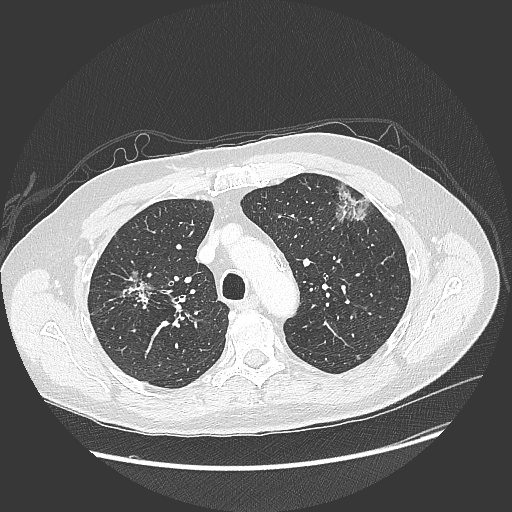
CT scan slice, Thorax

{
  "lung_tumor": [
    "[116, 268, 160, 311]"
  ]
}